Computed tomography, Slice 549 of 751, Abdomen
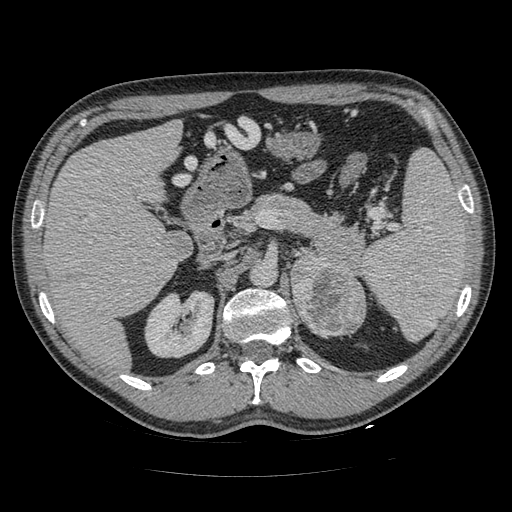 The pancreatic tumor is at 291, 255, 365, 335. The pancreas is at 250, 194, 364, 280.